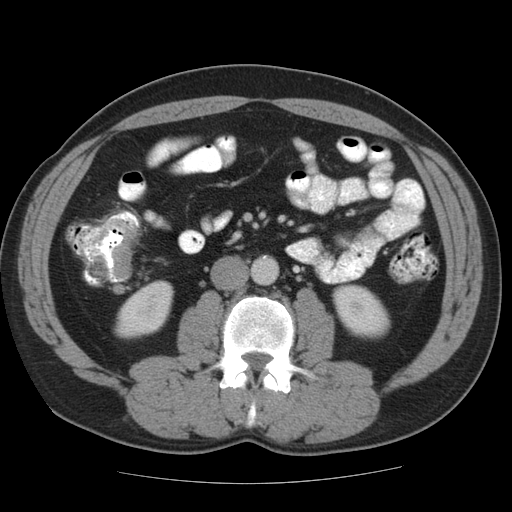

CT
• colon tumor: 113 233 134 278